Abdomen; CT; Slice index 39

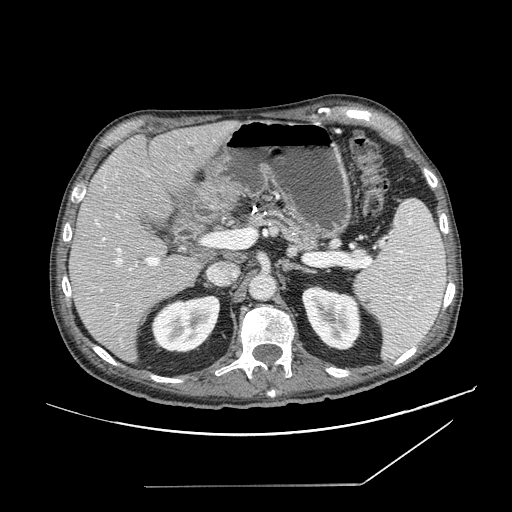

{
  "pancreas": [
    "249,212,317,248"
  ]
}